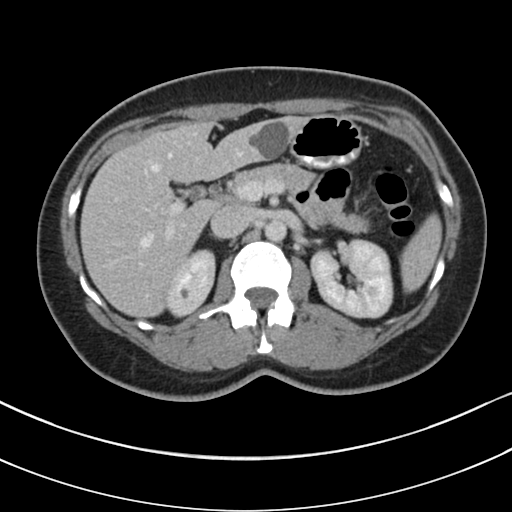
Image size 512x512, CT slice
{"pancreas": ["329, 208, 372, 232", "224, 162, 315, 195"]}